Image width 339 mm. CT scan slice. Abdomen. Slice index 323.

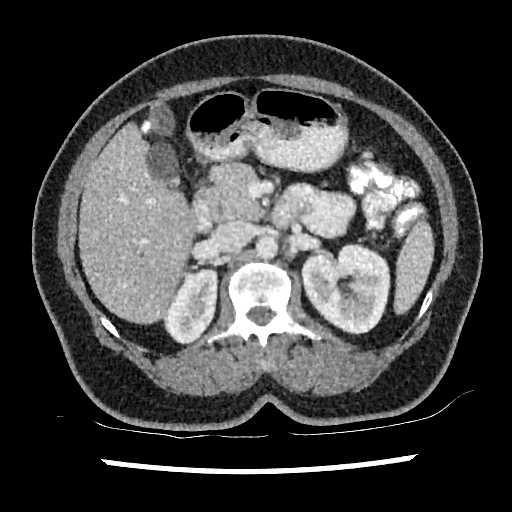 {"kidney": ["165 270 216 342", "300 245 388 332"], "hepatic_lesion": ["147 144 178 179"], "liver": ["79 124 190 321"]}